Slice 47/95; CT slice

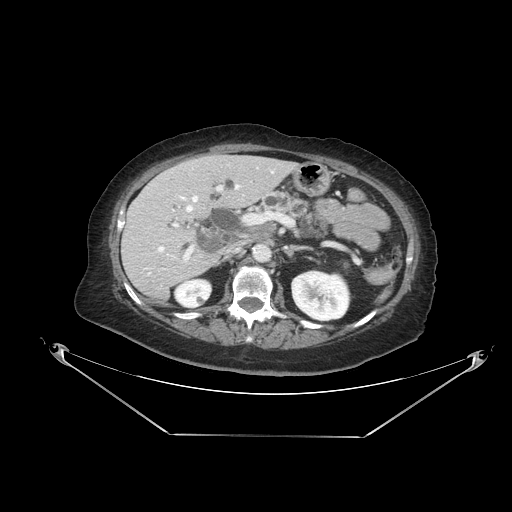 The pancreas is bounded by (left=263, top=191, right=309, bottom=219).